Head
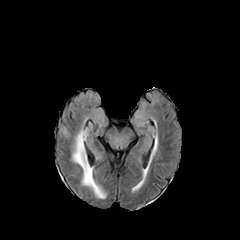
FLAIR MR image.
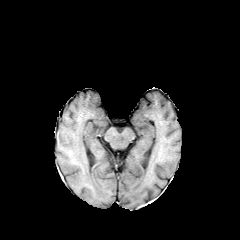
T1-weighted MR of the same slice.
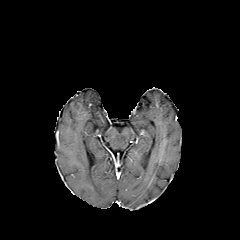
Post-contrast T1-weighted MRI.
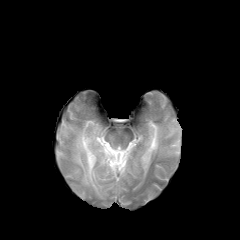
T2-weighted magnetic resonance.
edema:
  - box(72, 128, 106, 198)